CT scan slice. Abdomen.
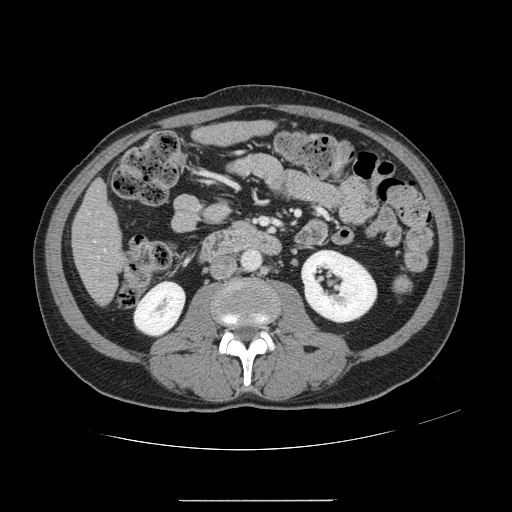

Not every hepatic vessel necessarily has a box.
Hepatic vessel = (104, 250, 105, 251).